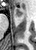 Magnetic resonance, Hippocampus

The anterior hippocampus appears at rect(14, 8, 22, 16).